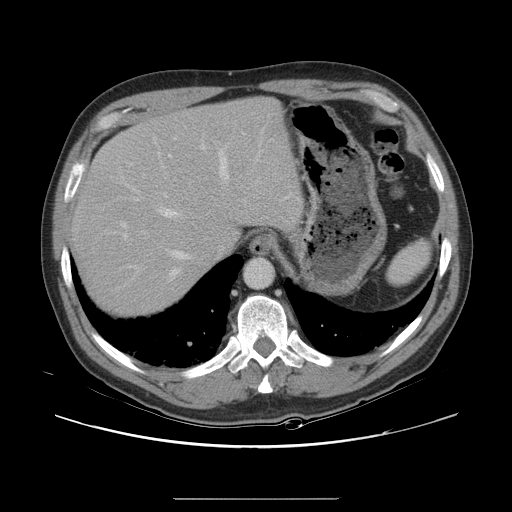
Image size 512x512. CT image. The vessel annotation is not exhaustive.
The largest 15 hepatic vessel regions (of 18) appear at rect(119, 173, 137, 192); rect(133, 197, 138, 201); rect(174, 137, 176, 139); rect(123, 233, 127, 238); rect(142, 174, 145, 178); rect(158, 208, 177, 217); rect(164, 193, 166, 196); rect(200, 138, 205, 149); rect(170, 251, 190, 259); rect(125, 265, 139, 272); rect(169, 268, 182, 278); rect(121, 222, 126, 227); rect(130, 278, 133, 280); rect(219, 144, 228, 181); rect(128, 163, 132, 165).